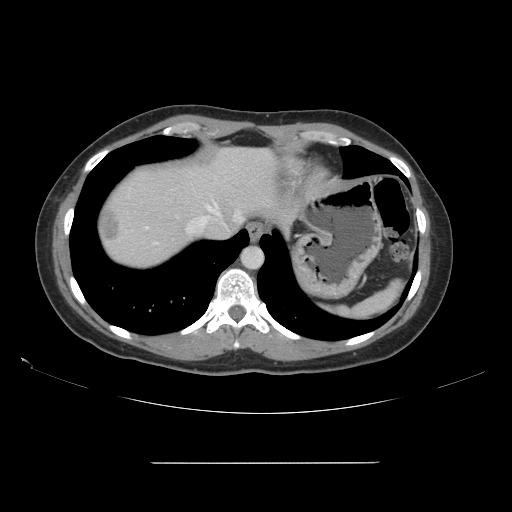 CT slice
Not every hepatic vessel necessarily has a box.
The liver tumor appears at 101 206 120 244. 5 hepatic vessel regions appear at 146 227 148 228, 194 216 206 229, 235 212 241 219, 188 226 194 231, 207 202 218 214.